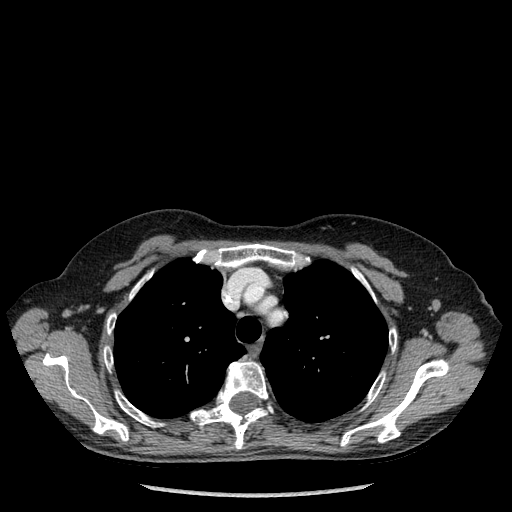 CT slice
Bone — rect(42, 353, 128, 441); rect(362, 371, 385, 409); rect(115, 391, 164, 427); rect(129, 272, 152, 299); rect(191, 361, 272, 448); rect(103, 346, 113, 371); rect(389, 328, 396, 351); rect(340, 359, 449, 446); rect(193, 244, 309, 267); rect(106, 313, 116, 334); rect(352, 267, 376, 301).
Lung — rect(260, 260, 387, 422); rect(114, 258, 261, 418).